Field of view 339 mm wide, 0.80 mm slice spacing; CT 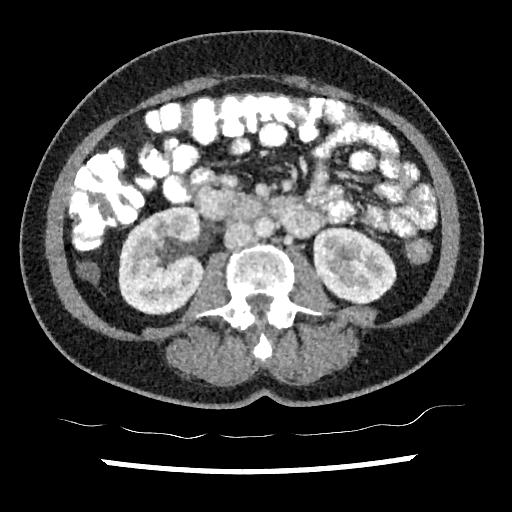

kidney: <bbox>314, 228, 395, 302</bbox>, <bbox>119, 207, 202, 313</bbox>